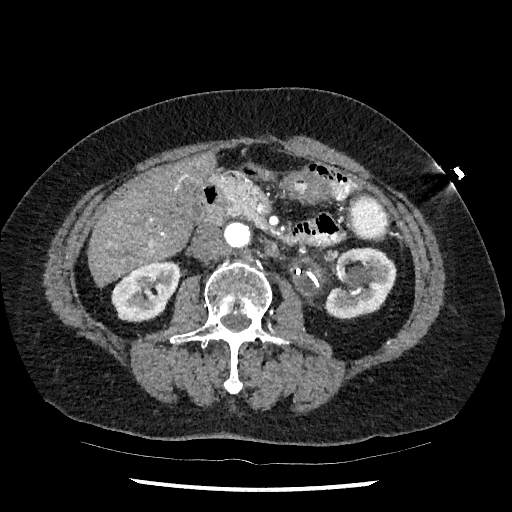
512x512 px | CT slice
The liver is bounded by <box>88,153,215,286</box>. 2 kidney regions are bounded by <box>326,248,395,317</box>, <box>112,262,179,320</box>.